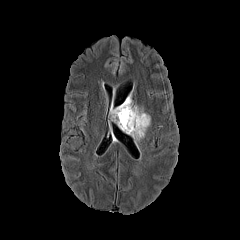
FLAIR magnetic resonance.
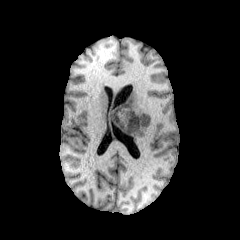
T1-weighted MR.
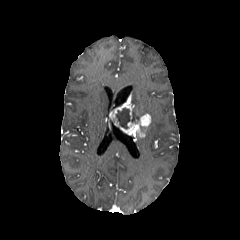
Post-contrast T1-weighted MR image.
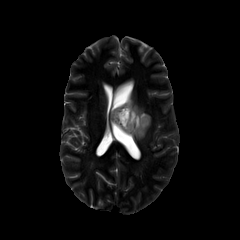
T2-weighted MR image.
Segmented structures:
- enhancing tumor: {"x1": 119, "y1": 114, "x2": 151, "y2": 137}, {"x1": 109, "y1": 94, "x2": 134, "y2": 123}
- non-enhancing tumor core: {"x1": 115, "y1": 105, "x2": 144, "y2": 129}